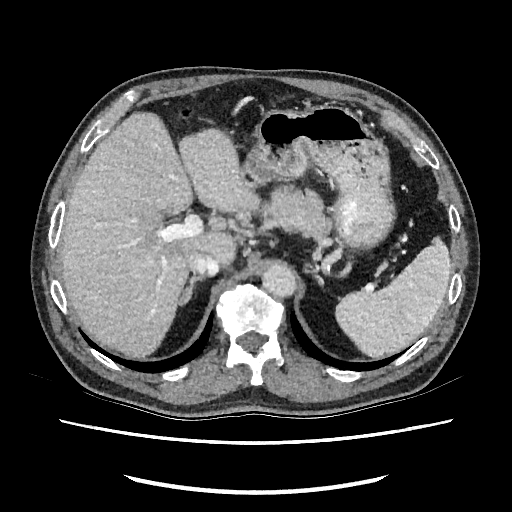

CT slice.

<segmentation>
  <focal_liver_lesion>169 244 179 250, 160 207 173 218</focal_liver_lesion>
  <liver>62 114 258 356</liver>
</segmentation>